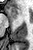
MR image, Medial temporal lobe
<segmentation>
  <anterior_hippocampus>box=[11, 7, 17, 16]</anterior_hippocampus>
</segmentation>